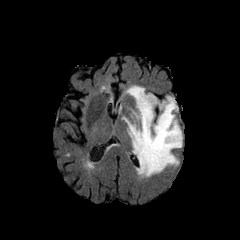
FLAIR MR.
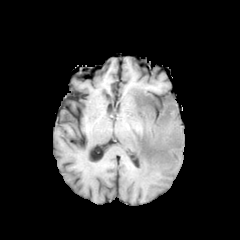
Same slice, T1-weighted magnetic resonance.
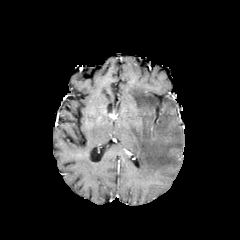
Post-contrast T1-weighted magnetic resonance.
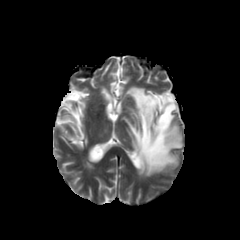
T2-weighted MRI.
Head
Segmented structures:
• edema: left=121, top=85, right=182, bottom=176